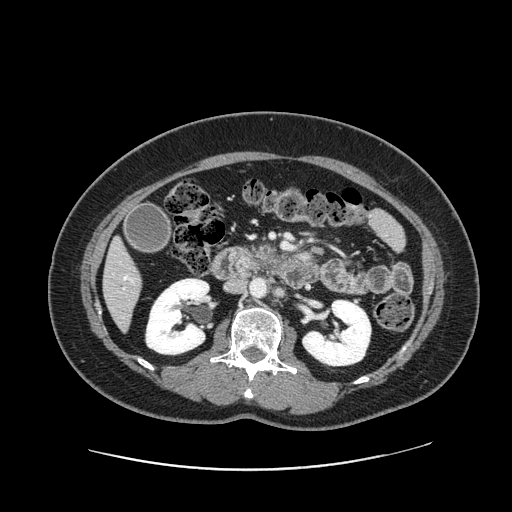

CT slice
pancreas: [250,246,274,262]